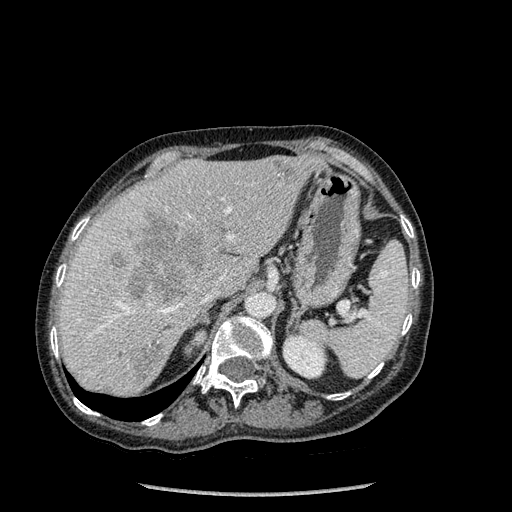
CT image; Abdomen; 512x512 px
<segmentation>
  <liver>(left=60, top=155, right=327, bottom=397)</liver>
  <lung>(left=68, top=370, right=193, bottom=421)</lung>
  <bone>(left=401, top=215, right=413, bottom=237), (left=367, top=362, right=383, bottom=378), (left=401, top=314, right=411, bottom=335), (left=56, top=264, right=66, bottom=287), (left=142, top=414, right=162, bottom=425), (left=50, top=326, right=58, bottom=357), (left=71, top=217, right=88, bottom=240), (left=193, top=316, right=272, bottom=407), (left=326, top=392, right=350, bottom=400), (left=411, top=268, right=419, bottom=288), (left=73, top=397, right=99, bottom=415)</bone>
  <hepatic_lesion>(left=118, top=344, right=162, bottom=380), (left=126, top=216, right=204, bottom=301), (left=109, top=255, right=126, bottom=270), (left=274, top=160, right=296, bottom=183)</hepatic_lesion>
  <kidney>(left=309, top=332, right=321, bottom=339), (left=283, top=336, right=324, bottom=377)</kidney>
</segmentation>